CT scan slice.
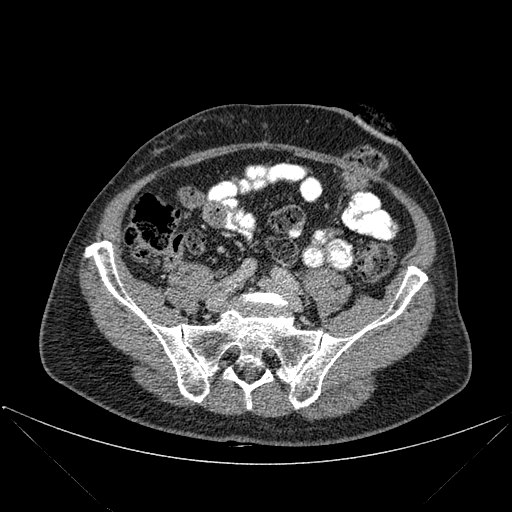
bone: [85,241,427,408], [223,366,273,408]